FLAIR MR image.
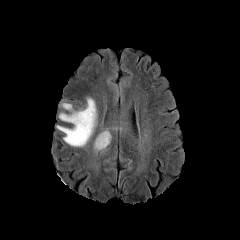
T1-weighted MR.
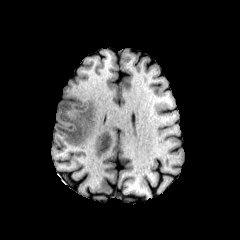
Post-contrast T1-weighted MR image.
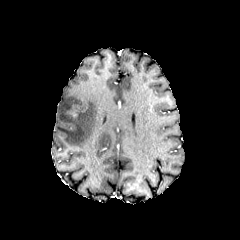
T2-weighted MR image.
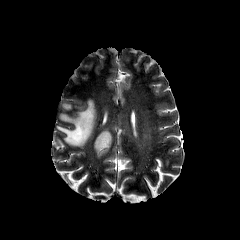
Image size 240x240
Annotated regions:
* enhancing tumor: l=70, t=103, r=86, b=117
* edema: l=94, t=130, r=111, b=152; l=62, t=103, r=72, b=110; l=56, t=97, r=97, b=146